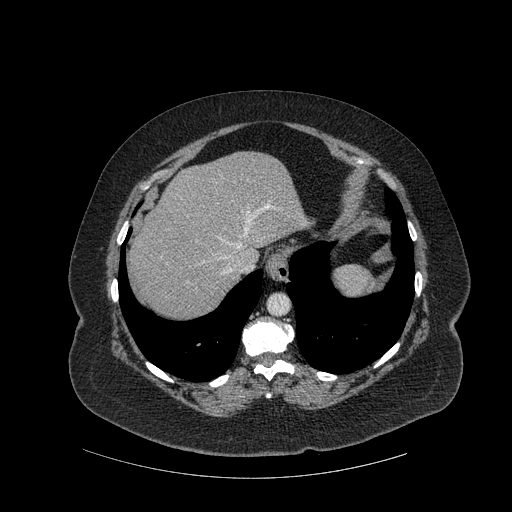
CT slice; 512x512
<segmentation>
  <liver>(131,152,312,320)</liver>
  <bone>(415,272,422,295), (210,375,228,386), (317,372,336,380), (254,360,293,380), (111,279,118,301), (374,343,399,367), (146,362,172,381), (408,222,416,240), (243,320,293,355)</bone>
  <lung>(286,188,414,373), (118,245,262,381)</lung>
</segmentation>